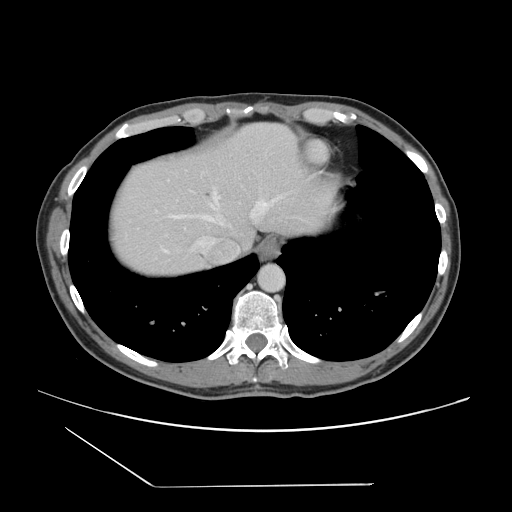

Abdomen. CT image. 512x512 px. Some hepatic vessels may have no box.
8 hepatic vessel regions are located at 227 224 230 226, 161 246 164 249, 250 194 286 218, 171 216 189 217, 197 241 198 244, 202 214 223 223, 200 237 205 241, 210 190 219 207.